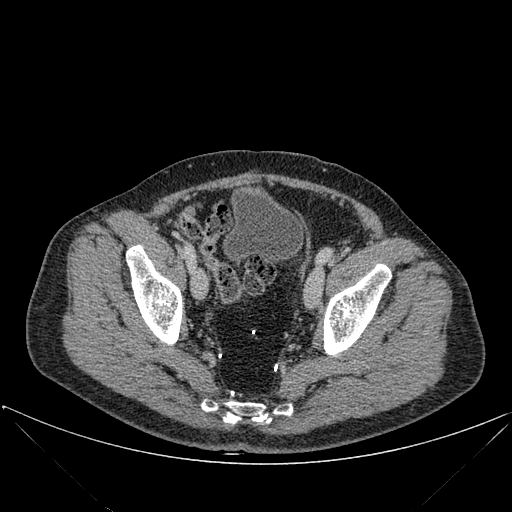
512x512, CT

5 bone regions are located at (x1=201, y1=401, x2=219, y2=411), (x1=273, y1=405, x2=292, y2=415), (x1=324, y1=264, x2=391, y2=354), (x1=126, y1=245, x2=182, y2=344), (x1=222, y1=401, x2=271, y2=425).